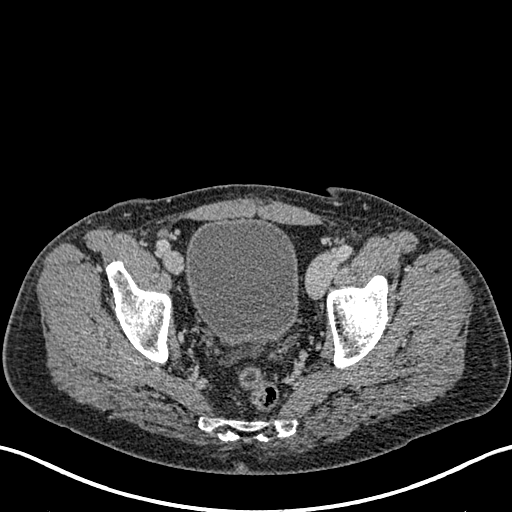 Pelvis | CT scan slice
urinary_bladder:
  - bbox=[185, 216, 298, 344]